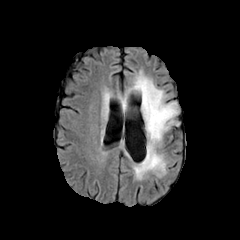
FLAIR MR.
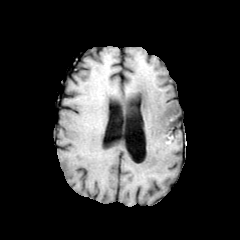
Same slice, T1-weighted magnetic resonance.
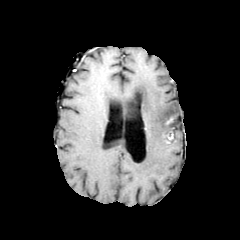
Post-contrast T1-weighted MR.
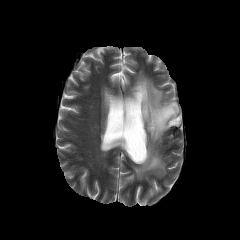
T2-weighted MR image.
240x240 px.
<segmentation>
  <edema>box=[118, 94, 127, 110]; box=[128, 71, 179, 179]; box=[104, 94, 111, 108]</edema>
</segmentation>